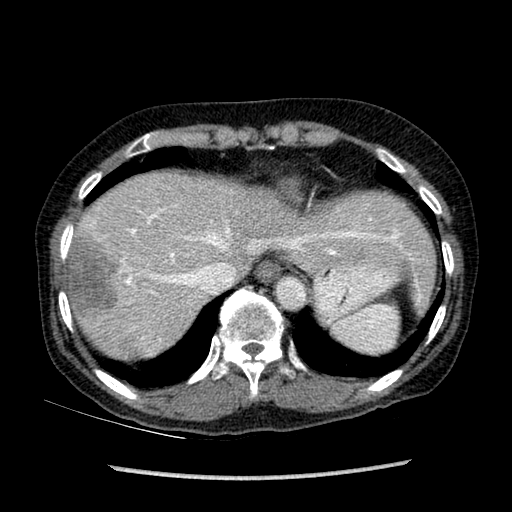

CT | 512x512

Liver at 73 170 435 359.
Hepatic lesion at 66 233 122 315.